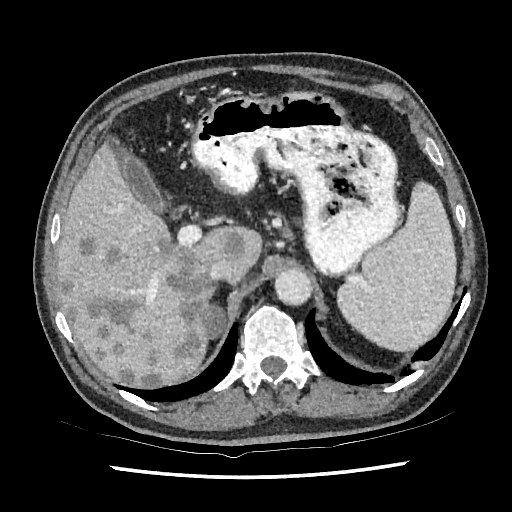
512x512 px, CT scan slice
The liver appears at 56,139,260,385. 14 focal liver lesion regions appear at 173,331,199,358; 166,249,212,324; 114,341,123,353; 93,347,107,359; 60,278,73,294; 147,348,161,365; 77,238,96,256; 142,372,161,385; 223,233,244,258; 85,295,144,331; 64,306,77,322; 120,368,133,383; 98,325,110,338; 105,247,123,265.